Field of view 240 mm wide, 1.00 mm slice spacing
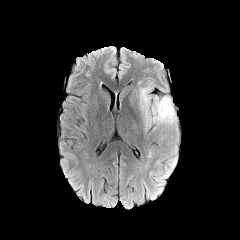
FLAIR magnetic resonance.
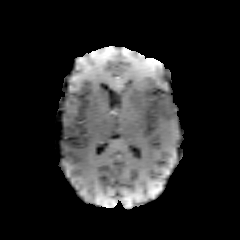
T1-weighted MR image of the same slice.
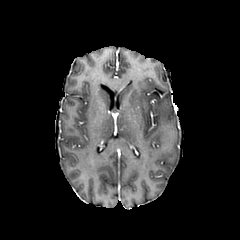
Post-contrast T1-weighted MR image.
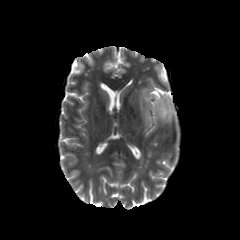
Same slice, T2-weighted MR image.
The edema appears at bbox(138, 83, 179, 143).